FLAIR MRI.
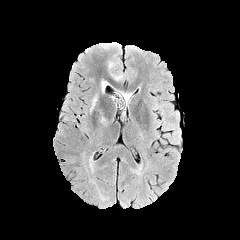
T1-weighted MR.
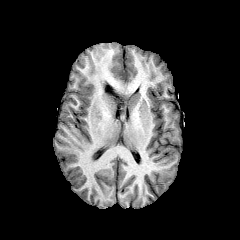
Post-contrast T1-weighted MRI.
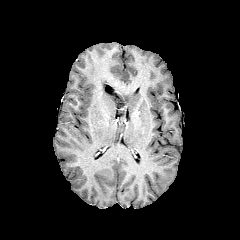
T2-weighted MR image.
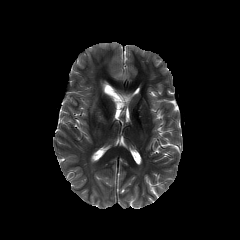
Image size 240x240
2 edema regions are bounded by [114, 88, 132, 115], [100, 81, 110, 92].